FLAIR MRI.
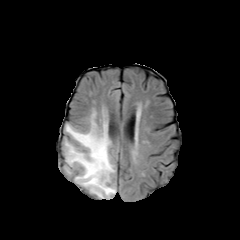
T1-weighted magnetic resonance.
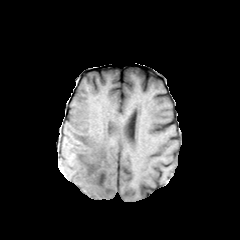
Post-contrast T1-weighted MR.
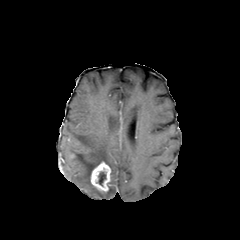
T2-weighted MRI.
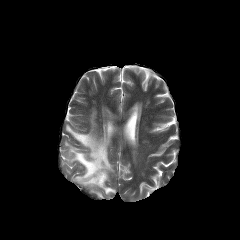
Brain.
{"enhancing_tumor": ["(90,162,110,192)"], "edema": ["(62,112,115,199)"], "non-enhancing_tumor_core": ["(99,172,105,184)", "(89,163,96,179)"]}